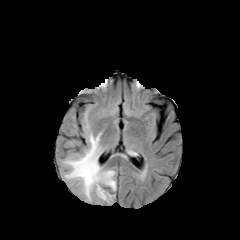
FLAIR MR image.
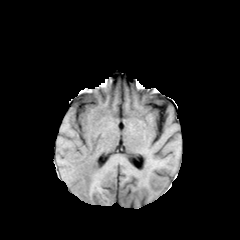
T1-weighted magnetic resonance.
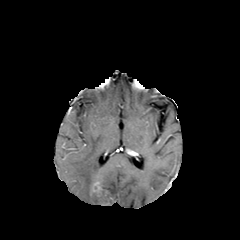
Post-contrast T1-weighted MR of the same slice.
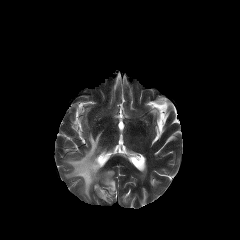
Same slice, T2-weighted MR.
240x240
The edema is bounded by region(63, 131, 116, 202).